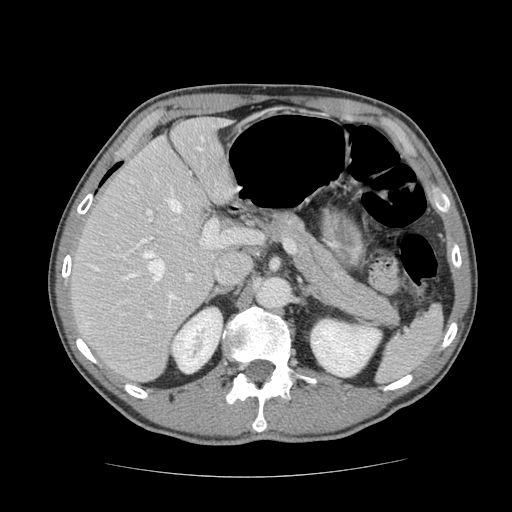 CT image
Pancreas: bounding box l=261, t=211, r=402, b=328.